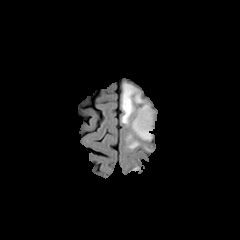
FLAIR MR.
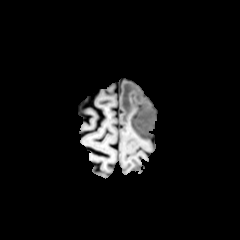
T1-weighted magnetic resonance of the same slice.
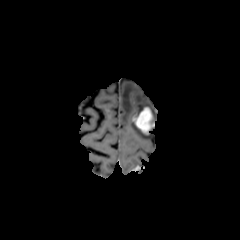
Post-contrast T1-weighted MR image.
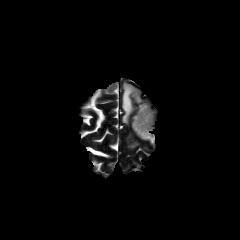
Same slice, T2-weighted MR.
Brain
Annotated regions:
• edema: rect(132, 122, 152, 140); rect(129, 142, 138, 148); rect(121, 82, 148, 124)
• enhancing tumor: rect(131, 107, 154, 134)